CT slice

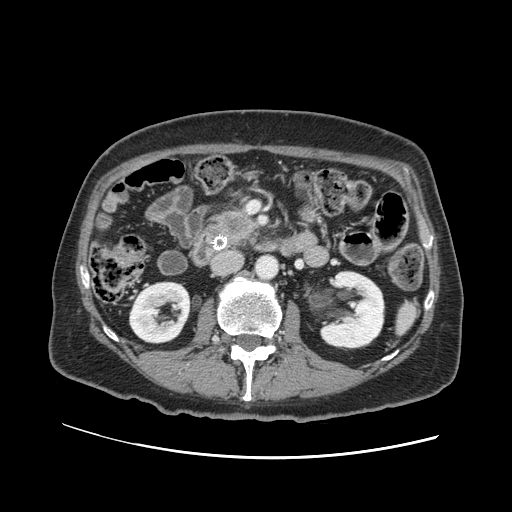

The pancreas is located at left=202, top=206, right=260, bottom=254. The pancreatic tumor lies within left=209, top=211, right=257, bottom=244.